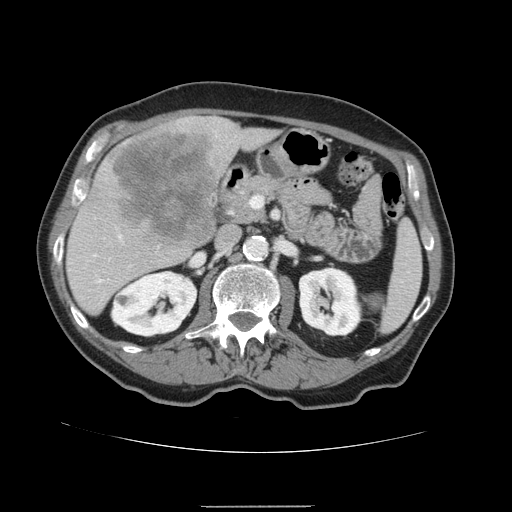
512x512. CT.

<segmentation>
  <spleen><box>382,222,421,331</box></spleen>
</segmentation>